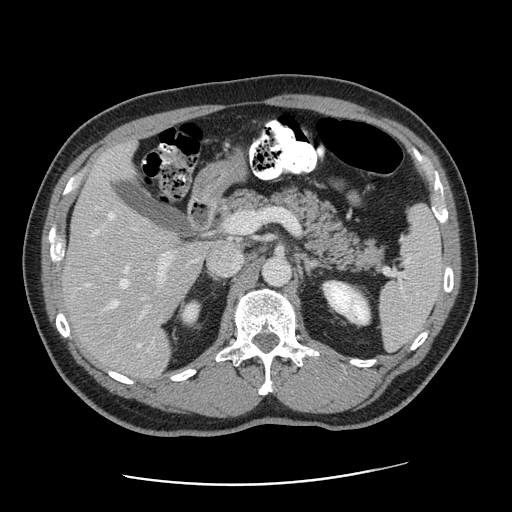 Computed tomography
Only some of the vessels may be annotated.
Hepatic vessel at x1=140, y1=311, x2=145, y2=317; x1=85, y1=283, x2=89, y2=285; x1=192, y1=260, x2=195, y2=261; x1=108, y1=213, x2=113, y2=219; x1=226, y1=213, x2=250, y2=232; x1=210, y1=244, x2=242, y2=275; x1=121, y1=278, x2=128, y2=286; x1=146, y1=306, x2=148, y2=308; x1=160, y1=251, x2=176, y2=277; x1=203, y1=244, x2=210, y2=247; x1=126, y1=265, x2=129, y2=270; x1=105, y1=301, x2=117, y2=309; x1=92, y1=231, x2=97, y2=234; x1=138, y1=344, x2=140, y2=346.